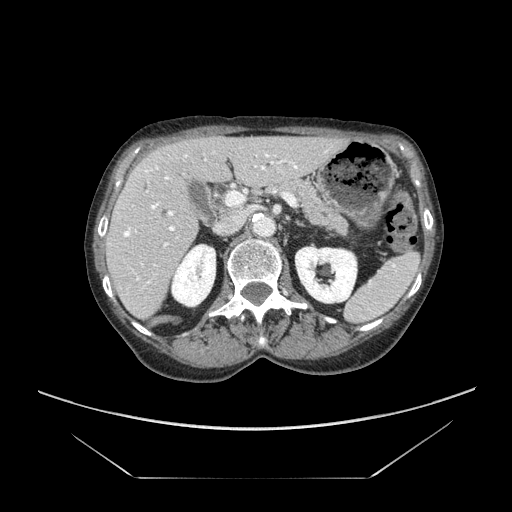

CT image. Abdomen. 512x512. pancreas:
  - (270,178,354,242)